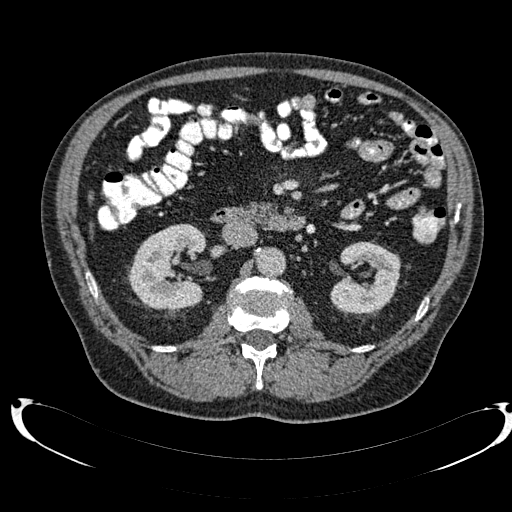

CT slice
2 liver regions appear at [88,191,94,204], [89,222,94,240]. 3 kidney regions are located at [129,224,205,311], [211,245,223,257], [330,242,400,313].